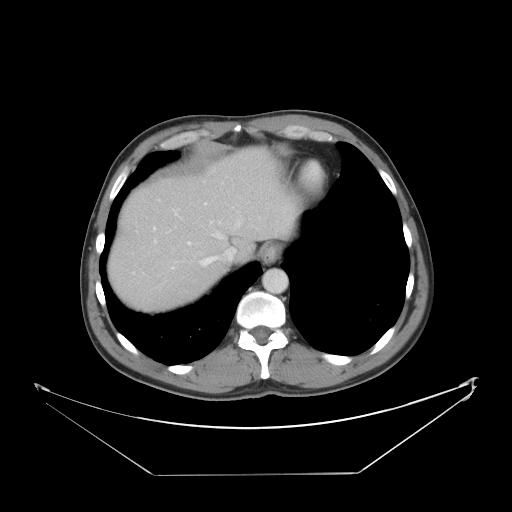 512x512, Computed tomography, Liver
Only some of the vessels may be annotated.
<segmentation>
  <hepatic_vessel>l=214, t=232, r=225, b=238; l=154, t=240, r=156, b=242; l=205, t=203, r=206, b=204; l=173, t=209, r=178, b=215; l=211, t=221, r=212, b=222; l=218, t=221, r=220, b=223; l=235, t=220, r=241, b=226; l=158, t=199, r=160, b=201; l=188, t=242, r=190, b=245; l=153, t=227, r=155, b=229; l=168, t=230, r=170, b=232; l=132, t=272, r=134, b=273; l=200, t=256, r=219, b=265; l=172, t=267, r=173, b=268</hepatic_vessel>
</segmentation>